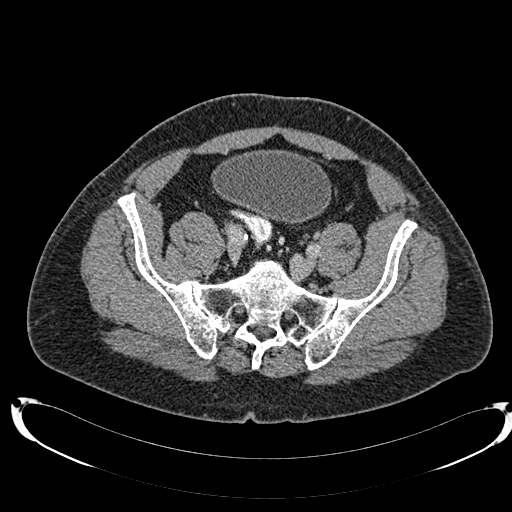 CT image. The urinary bladder lies within region(213, 150, 331, 223).